Slice 52 of 422 | Lower abdomen | Computed tomography 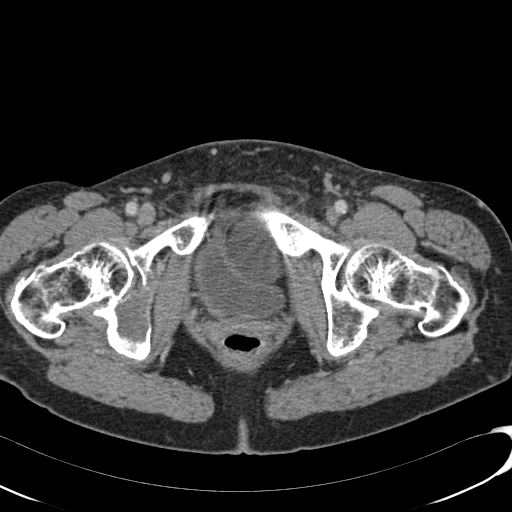
{"urinary_bladder": ["[193,217,285,326]"]}